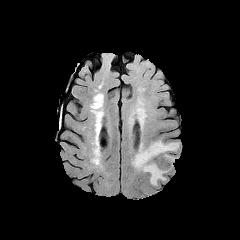
FLAIR MR image.
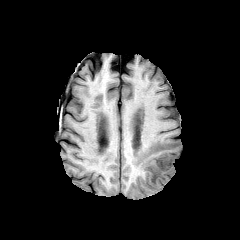
T1-weighted magnetic resonance.
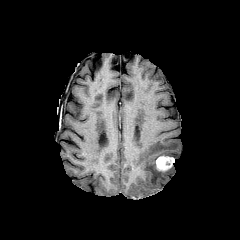
Post-contrast T1-weighted magnetic resonance.
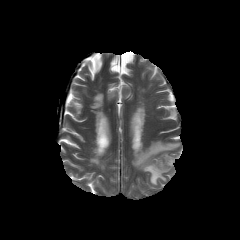
Same slice, T2-weighted MR.
The edema appears at (x1=132, y1=141, x2=178, y2=185). The enhancing tumor appears at (x1=155, y1=155, x2=174, y2=172).